Slice 93 of 155
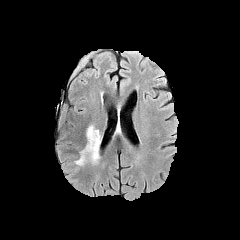
FLAIR magnetic resonance.
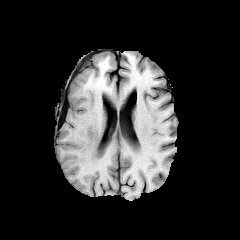
T1-weighted MRI of the same slice.
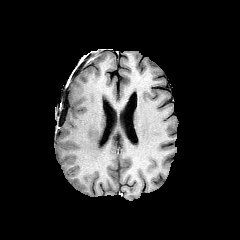
Post-contrast T1-weighted MR.
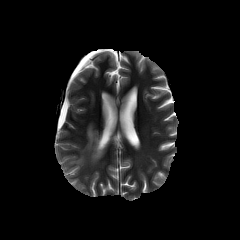
T2-weighted MR.
Edema — l=74, t=124, r=101, b=165.